Field of view 388 mm wide, 0.70 mm slice spacing; CT image 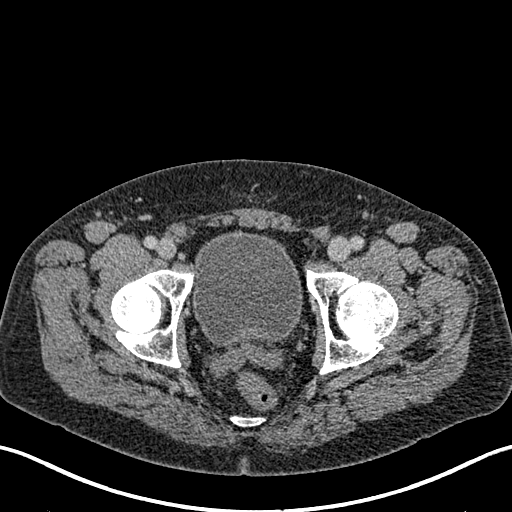

Annotated regions:
* urinary bladder: [192,231,302,339]